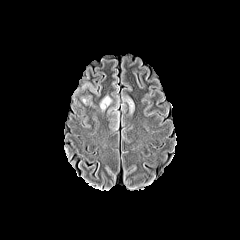
FLAIR MR.
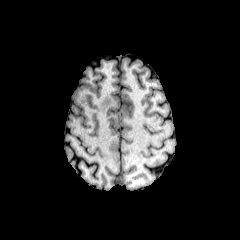
T1-weighted MR of the same slice.
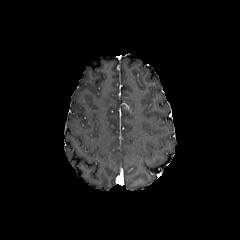
Post-contrast T1-weighted magnetic resonance.
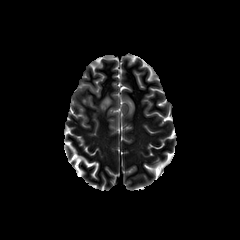
T2-weighted MR image.
240x240
2 edema regions appear at 126 97 135 111, 100 96 111 111. The enhancing tumor is located at 121 103 130 109.